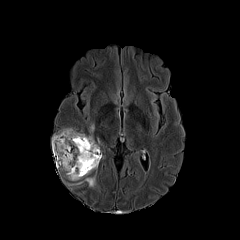
FLAIR MRI.
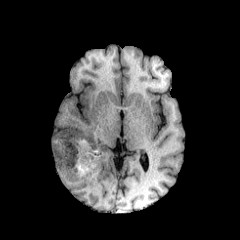
T1-weighted MRI.
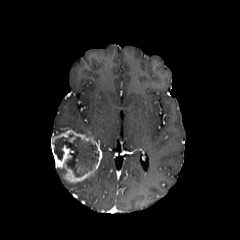
Post-contrast T1-weighted magnetic resonance of the same slice.
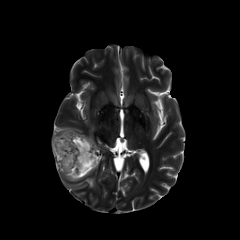
Same slice, T2-weighted MR.
Non-enhancing tumor core = left=53, top=133, right=98, bottom=176; left=57, top=164, right=67, bottom=175.
Enhancing tumor = left=51, top=130, right=102, bottom=182.
Edema = left=83, top=176, right=96, bottom=187.